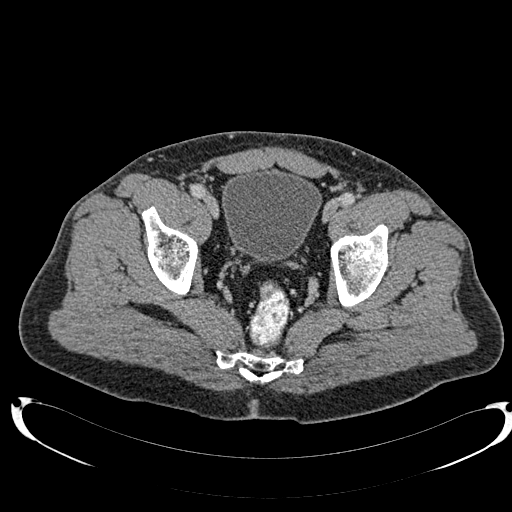 CT. Pelvis.
Urinary bladder: rect(222, 167, 321, 263).